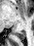 MRI; Image size 34x46
Annotated regions:
- posterior hippocampus: [x1=16, y1=31, x2=25, y2=40]